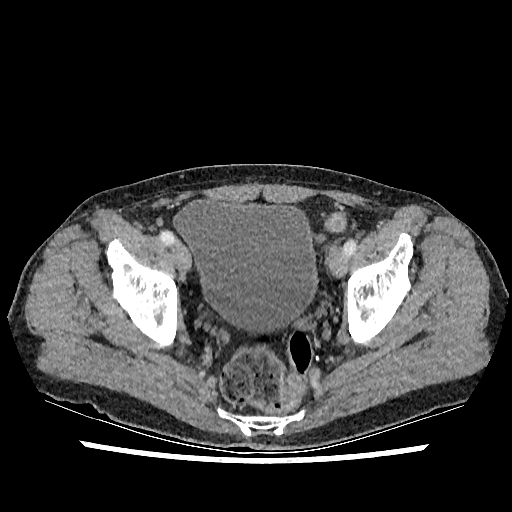
CT | Image size 512x512
The urinary bladder is bounded by 175,198,317,332.